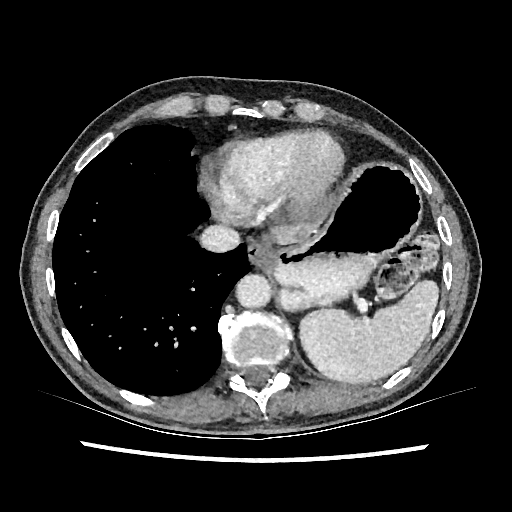
Liver; CT image
<segmentation>
  <hepatic_lesion>bbox=[290, 201, 329, 224]</hepatic_lesion>
  <liver>bbox=[275, 215, 325, 243]</liver>
</segmentation>